CT image. Slice 57/427. 512x512 px.

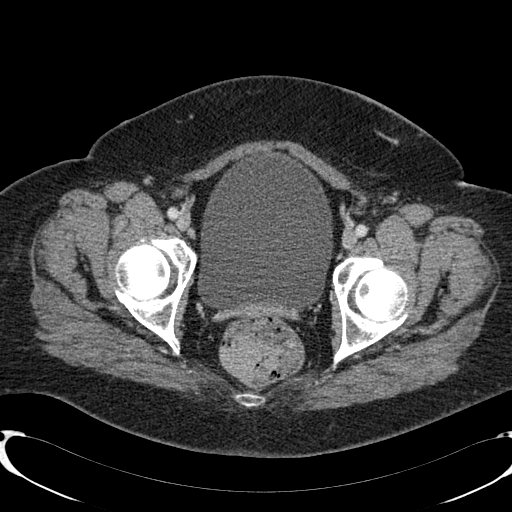

Urinary bladder — x1=198 y1=150 x2=332 y2=309.